Image width 435 mm; Slice 70 of 105; 512x512; CT scan slice

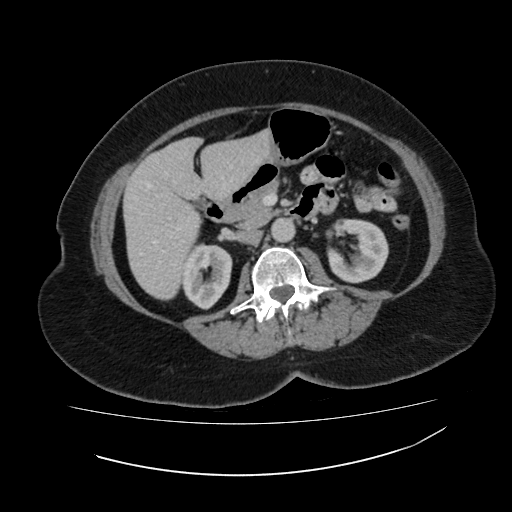
Liver at x1=123 y1=130 x2=269 y2=298.
Kidney at x1=326 y1=219 x2=386 y2=282, x1=181 y1=244 x2=231 y2=307.